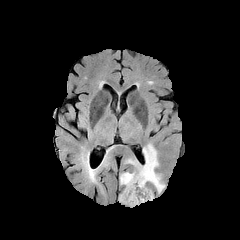
FLAIR MRI.
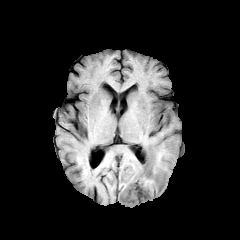
T1-weighted magnetic resonance.
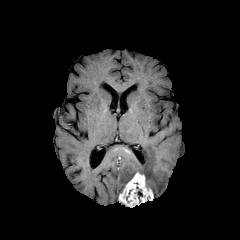
Post-contrast T1-weighted MR.
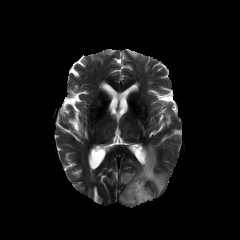
T2-weighted MR image.
Brain; 240x240 px
{
  "enhancing_tumor": [
    "rect(119, 172, 153, 206)"
  ],
  "edema": [
    "rect(124, 143, 165, 193)",
    "rect(119, 171, 135, 184)"
  ]
}